Head | Image width 240 mm | Slice 48 of 155 | 240x240 px
FLAIR magnetic resonance.
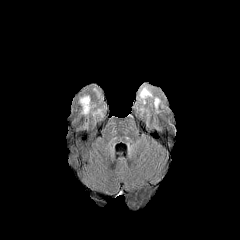
T1-weighted MRI.
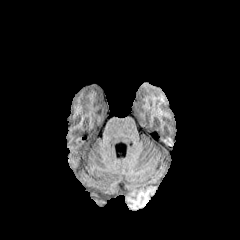
Post-contrast T1-weighted MR image.
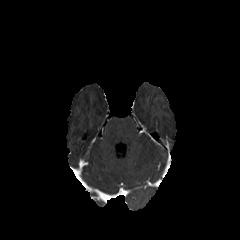
T2-weighted MR.
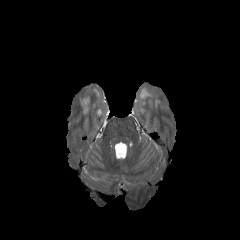
* edema: box=[139, 88, 151, 98]; box=[80, 96, 91, 115]